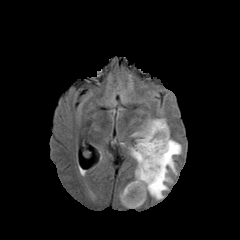
FLAIR MR image.
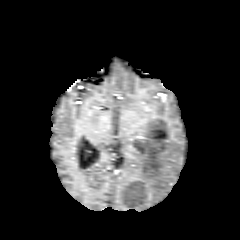
T1-weighted magnetic resonance.
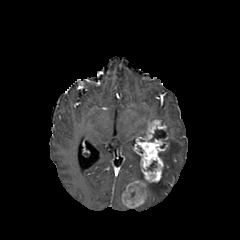
Post-contrast T1-weighted MR.
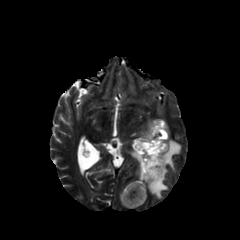
T2-weighted MRI of the same slice.
Head
Edema: bounding box (147, 127, 181, 199), (130, 148, 142, 179).
Non-enhancing tumor core: bounding box (153, 130, 166, 138).
Enhancing tumor: bounding box (120, 120, 168, 207).